Slice index 72 | Brain | 240x240 px
FLAIR magnetic resonance.
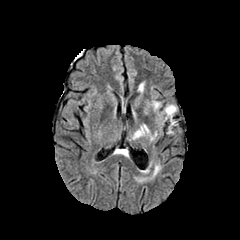
T1-weighted magnetic resonance.
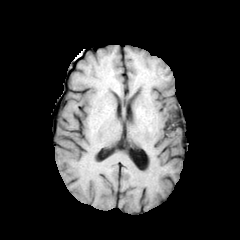
Post-contrast T1-weighted MR image.
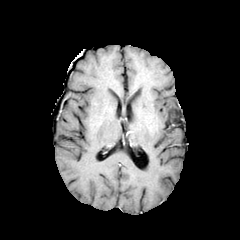
T2-weighted magnetic resonance.
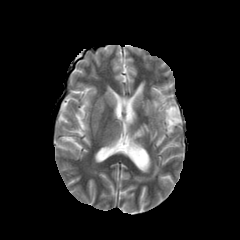
<segmentation>
  <non-enhancing_tumor_core>box=[168, 108, 177, 125]</non-enhancing_tumor_core>
  <edema>box=[166, 122, 177, 133]; box=[153, 164, 160, 174]; box=[132, 125, 148, 138]; box=[152, 101, 177, 125]</edema>
</segmentation>